Head | Image size 240x240 | Image width 240 mm
FLAIR MR.
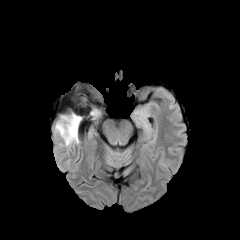
T1-weighted MR image.
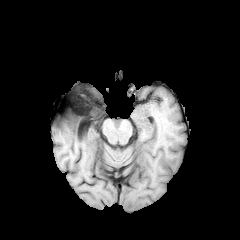
Post-contrast T1-weighted MR image.
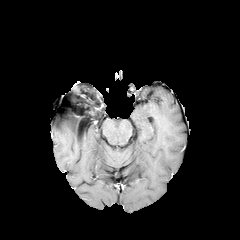
T2-weighted MRI.
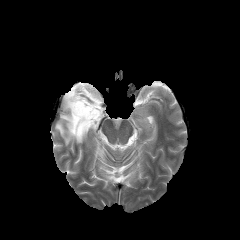
non-enhancing_tumor_core:
  - (x1=57, y1=110, x2=83, y2=129)
edema:
  - (x1=85, y1=100, x2=100, y2=118)
  - (x1=53, y1=120, x2=81, y2=148)